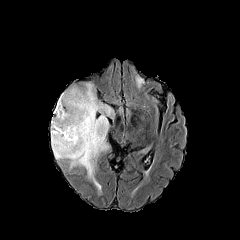
FLAIR MR image.
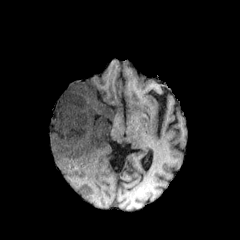
T1-weighted MR.
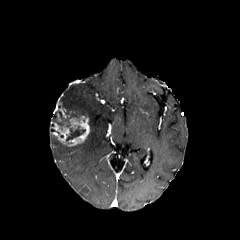
Post-contrast T1-weighted magnetic resonance.
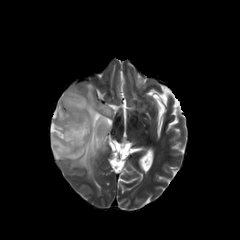
T2-weighted MRI.
The enhancing tumor lies within <bbox>50, 114, 90, 146</bbox>. 2 non-enhancing tumor core regions are bounded by <bbox>65, 126, 85, 140</bbox>, <bbox>51, 102, 70, 127</bbox>. The edema lies within <bbox>51, 82, 115, 190</bbox>.